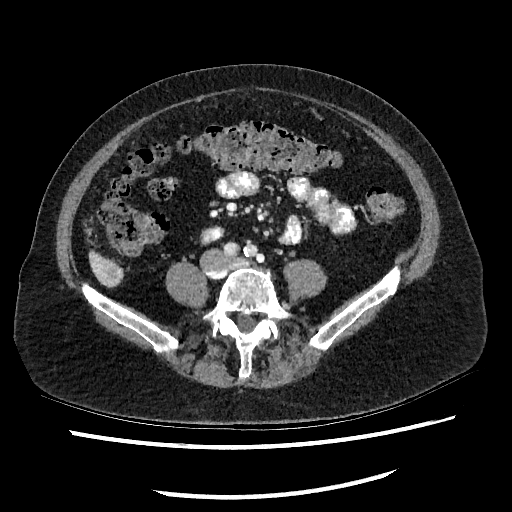 CT scan slice | Liver

The liver appears at region(90, 254, 121, 284). The liver lesion is at region(108, 267, 118, 277).